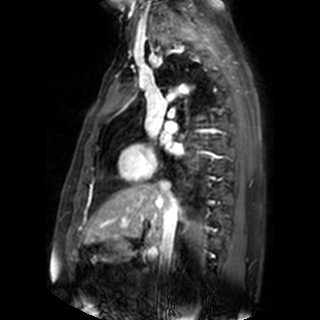
MRI slice; Heart; 320x320 px
Left atrium at bbox=[160, 132, 182, 153].